Slice 455/871. Computed tomography.
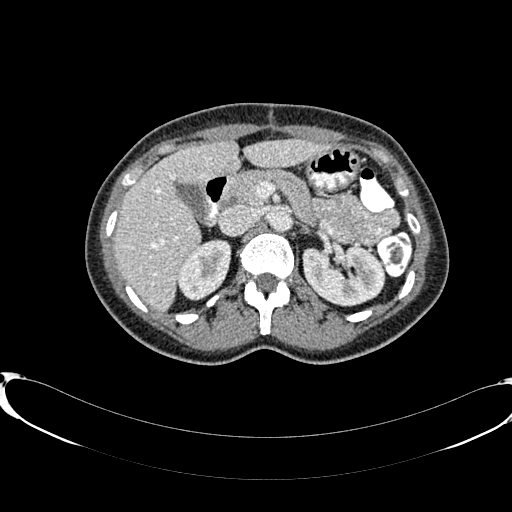
Annotated regions:
- kidney: {"x1": 304, "y1": 248, "x2": 383, "y2": 304}, {"x1": 180, "y1": 242, "x2": 229, "y2": 298}
- liver: {"x1": 113, "y1": 142, "x2": 239, "y2": 310}, {"x1": 244, "y1": 140, "x2": 329, "y2": 167}